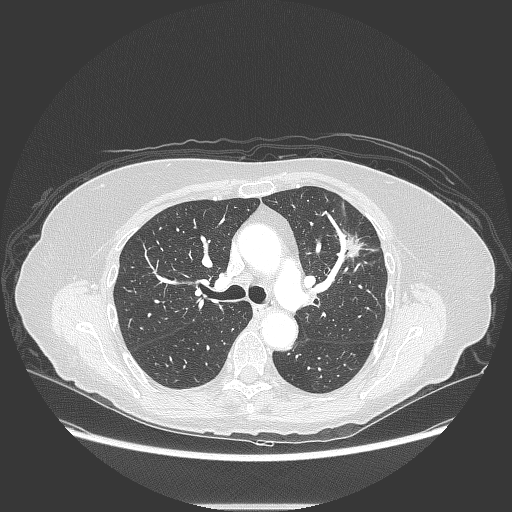
Lung, 512x512 px, CT slice

Lung tumor — <bbox>334, 228, 369, 263</bbox>.